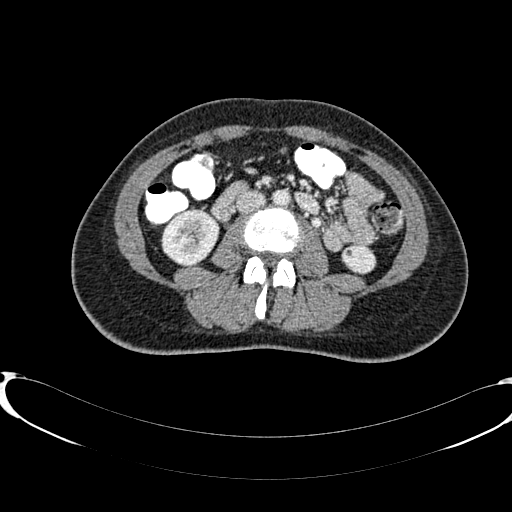 Abdomen, CT
2 kidney regions are located at (163,212,217,264), (344,247,373,271).